FLAIR MRI.
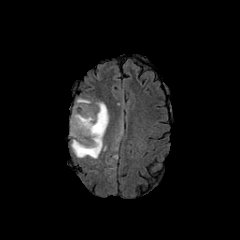
T1-weighted MRI.
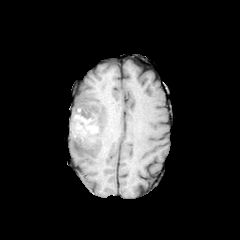
Post-contrast T1-weighted MR image.
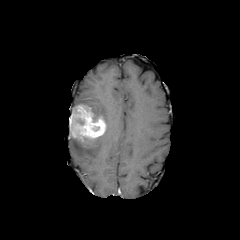
T2-weighted MR image.
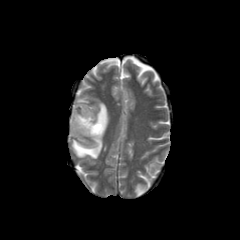
Head
Edema: (71,133,104,159), (94,101,109,130), (77,97,92,105).
Enhancing tumor: (69,104,106,142).